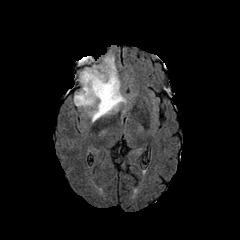
FLAIR MRI.
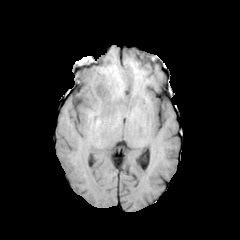
Same slice, T1-weighted MRI.
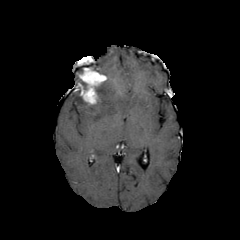
Post-contrast T1-weighted MR.
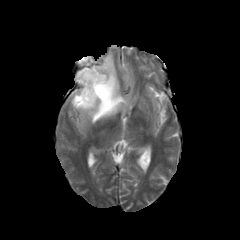
Same slice, T2-weighted MR.
Edema at bbox=[73, 53, 127, 122].
Enhancing tumor at bbox=[77, 60, 108, 106].